240x240 px, Field of view 240x240 mm, Slice index 81
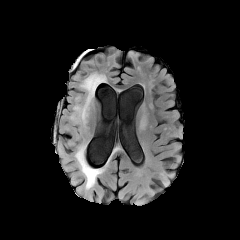
FLAIR MR image.
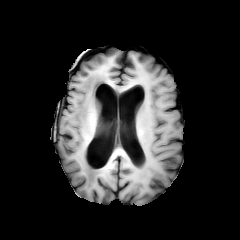
T1-weighted magnetic resonance of the same slice.
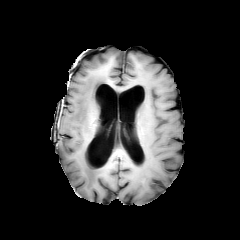
Post-contrast T1-weighted MRI.
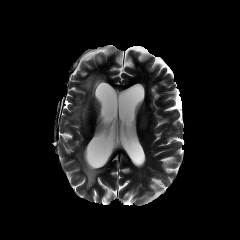
T2-weighted MRI.
2 edema regions are located at (75,74,104,116), (74,144,102,189).